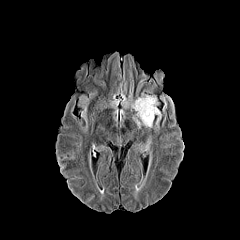
FLAIR magnetic resonance.
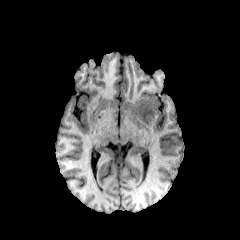
T1-weighted magnetic resonance.
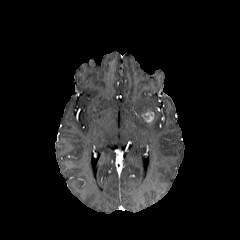
Post-contrast T1-weighted magnetic resonance.
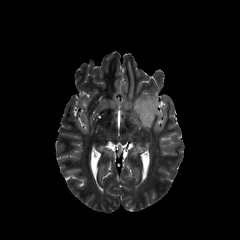
Same slice, T2-weighted MR.
Edema: bounding box (left=130, top=91, right=172, bottom=129).
Enhancing tumor: bounding box (left=142, top=109, right=153, bottom=123).